CT | Thorax 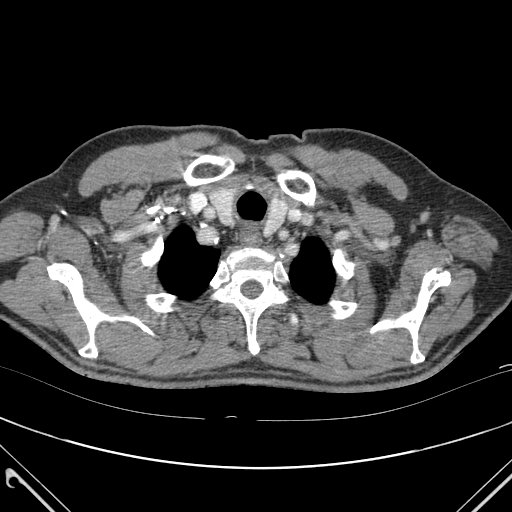 lung: rect(158, 226, 219, 299); rect(289, 237, 334, 303) | bone: rect(149, 206, 175, 212); rect(146, 293, 174, 312); rect(370, 268, 450, 363); rect(333, 249, 353, 278); rect(210, 248, 287, 354); rect(47, 263, 152, 357); rect(183, 155, 233, 185); rect(330, 301, 356, 318); rect(278, 171, 315, 205); rect(141, 237, 163, 265); rect(149, 218, 159, 227)